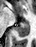
MRI slice; 36x47 px
Annotated regions:
• posterior hippocampus: [16, 21, 29, 36]